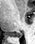
MRI slice; Medial temporal lobe

* posterior hippocampus: left=9, top=33, right=22, bottom=37